Field of view 240x240 mm, 240x240
FLAIR MR.
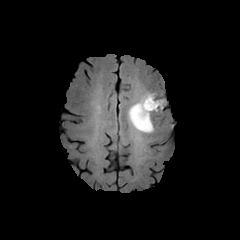
T1-weighted MR image.
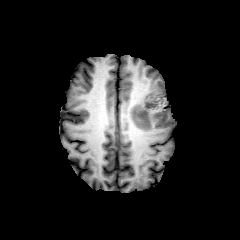
Post-contrast T1-weighted MR.
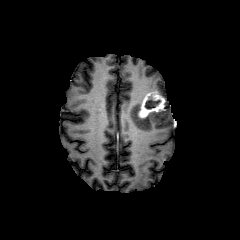
T2-weighted MR.
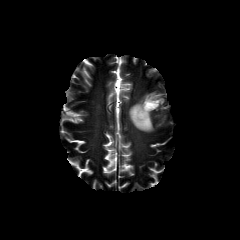
{"edema": ["region(127, 93, 155, 133)"], "non-enhancing_tumor_core": ["region(145, 99, 160, 108)"], "enhancing_tumor": ["region(137, 92, 165, 118)"]}